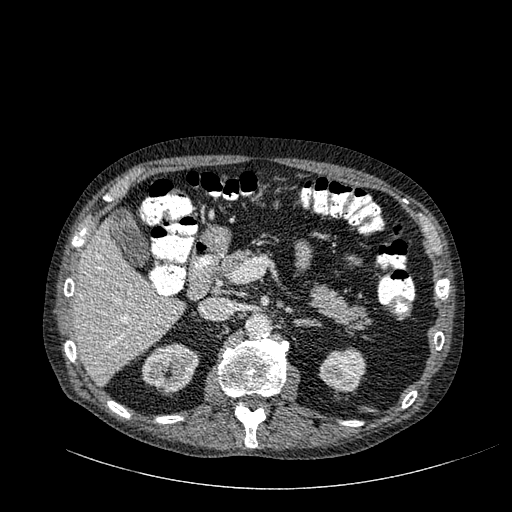

Computed tomography

{
  "liver": [
    "bbox=[74, 219, 184, 385]"
  ],
  "kidney": [
    "bbox=[142, 343, 198, 393]",
    "bbox=[318, 348, 365, 392]"
  ]
}